Brain. Slice 523 of 540. Image size 512x512. CT image.
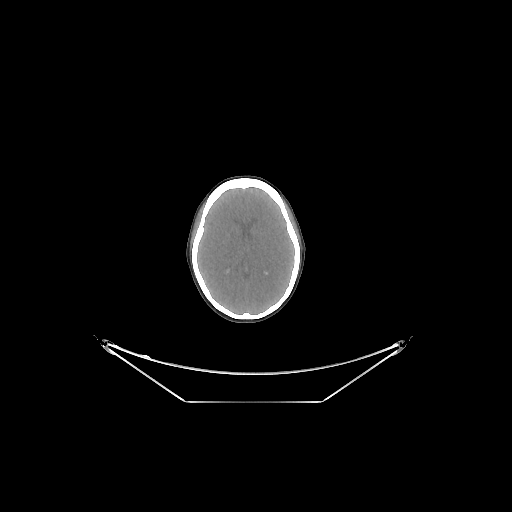 Brain — <bbox>197, 187, 294, 314</bbox>.